Slice index 13; Magnetic resonance; Hippocampus

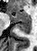
Anterior hippocampus — bbox(6, 10, 30, 22).
Posterior hippocampus — bbox(17, 23, 30, 33).